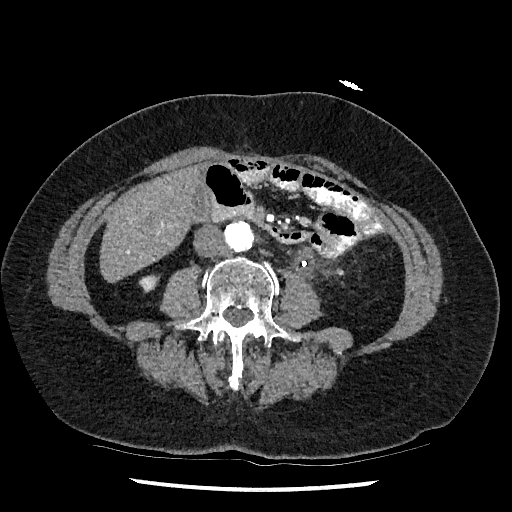
Liver, CT scan slice

The liver lies within (left=99, top=165, right=200, bottom=281). The kidney is bounded by (left=140, top=277, right=154, bottom=290).